FLAIR MR.
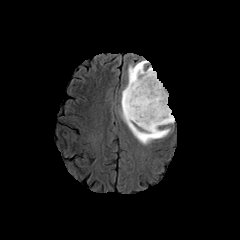
T1-weighted MR image.
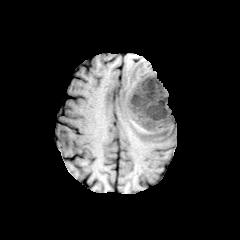
Post-contrast T1-weighted magnetic resonance.
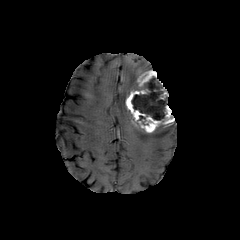
T2-weighted MR image.
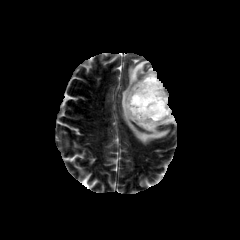
{
  "non-enhancing_tumor_core": [
    "bbox(131, 76, 167, 120)"
  ],
  "enhancing_tumor": [
    "bbox(137, 70, 168, 100)",
    "bbox(125, 89, 174, 133)"
  ],
  "edema": [
    "bbox(119, 60, 171, 145)"
  ]
}